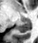 Medial temporal lobe. MR.
The posterior hippocampus is bounded by bbox(16, 20, 30, 32).